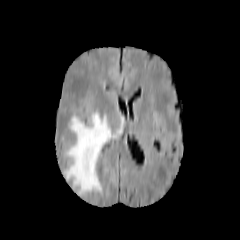
FLAIR magnetic resonance.
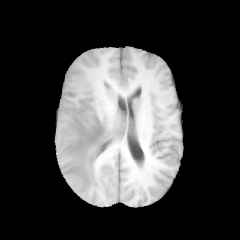
T1-weighted MR.
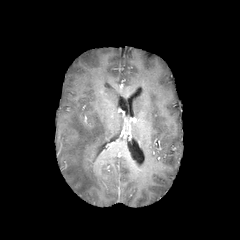
Same slice, post-contrast T1-weighted magnetic resonance.
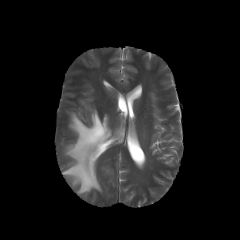
T2-weighted magnetic resonance.
Brain
edema: [x1=63, y1=111, x2=124, y2=193]